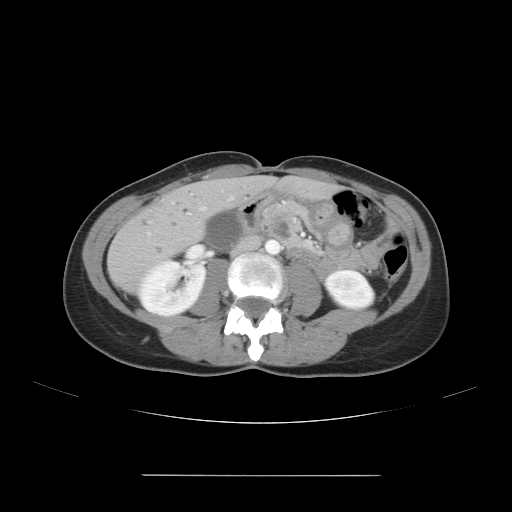 CT slice.
Pancreatic tumor = x1=270, y1=215, x2=289, y2=240.
Pancreas = x1=260, y1=201, x2=319, y2=242.